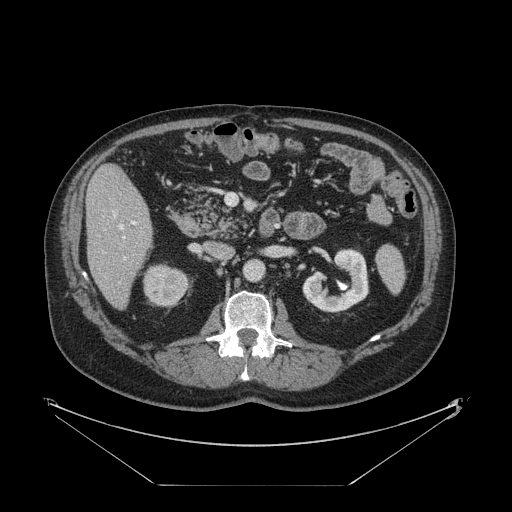
CT; Liver
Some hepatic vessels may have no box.
Segmented structures:
- hepatic vessel: x1=123, y1=256, x2=125, y2=259; x1=131, y1=221, x2=134, y2=223